512x512 | Abdomen | CT image 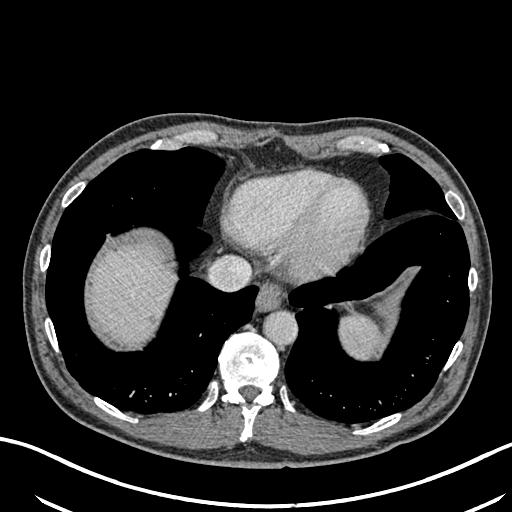

{"liver": ["x1=90 y1=245 x2=170 y2=339"]}